CT scan slice; Image width 335 mm; Image size 512x512 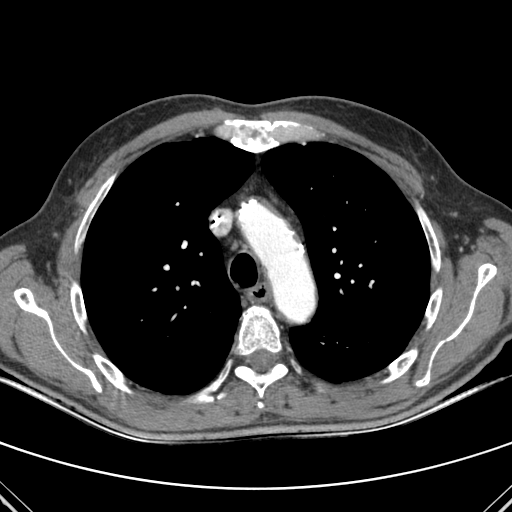 Annotated regions:
- bone: x1=75, y1=174, x2=115, y2=250; x1=93, y1=354, x2=131, y2=392; x1=429, y1=263, x2=496, y2=365; x1=14, y1=288, x2=101, y2=392; x1=224, y1=119, x2=297, y2=152; x1=383, y1=349, x2=417, y2=382; x1=415, y1=371, x2=430, y2=386; x1=70, y1=282, x2=86, y2=331; x1=235, y1=364, x2=287, y2=397; x1=425, y1=288, x2=442, y2=328; x1=237, y1=306, x2=281, y2=355; x1=190, y1=362, x2=230, y2=402; x1=418, y1=207, x2=440, y2=271
- lung: x1=261, y1=142, x2=430, y2=382; x1=81, y1=137, x2=254, y2=394